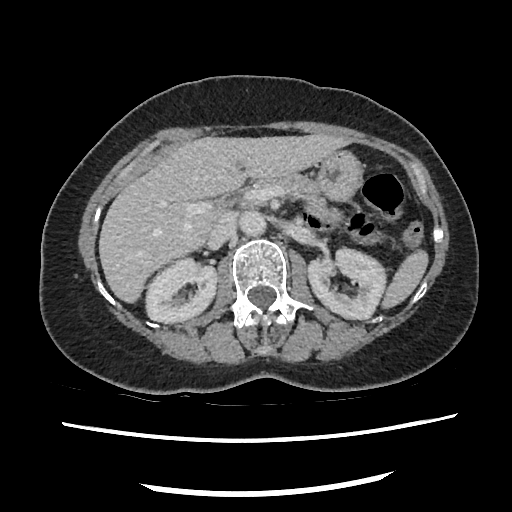 Image size 512x512. Abdomen. Computed tomography.
Segmented structures:
• pancreas: (x1=254, y1=174, x2=340, y2=222)